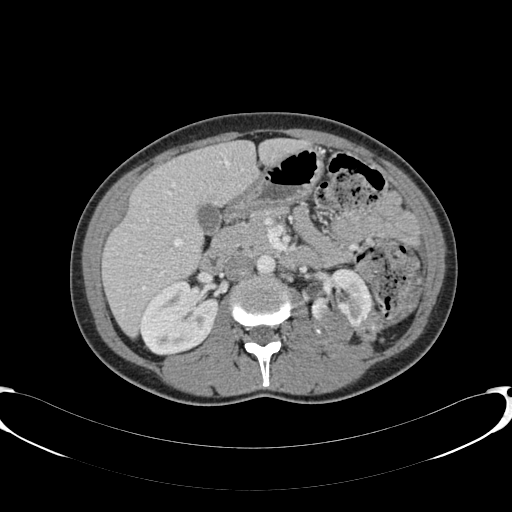
CT scan slice, 512x512 px
Liver — [259,139,309,165], [103,140,257,335].
Kidney — [141,282,216,353], [310,270,371,347].